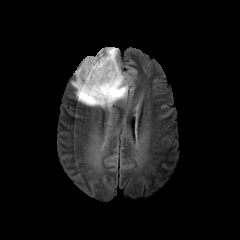
FLAIR MR image.
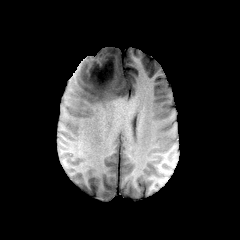
T1-weighted MRI of the same slice.
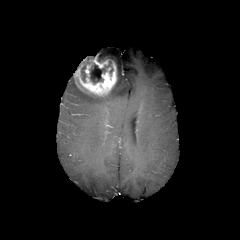
Same slice, post-contrast T1-weighted magnetic resonance.
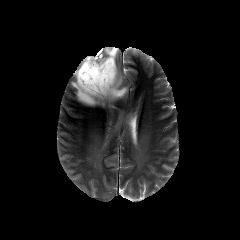
Same slice, T2-weighted MR.
Head. 240x240.
{
  "edema": [
    "[71,47,130,109]"
  ],
  "non-enhancing_tumor_core": [
    "[81,54,117,83]",
    "[76,79,94,95]"
  ],
  "enhancing_tumor": [
    "[89,54,108,68]",
    "[75,62,116,96]"
  ]
}